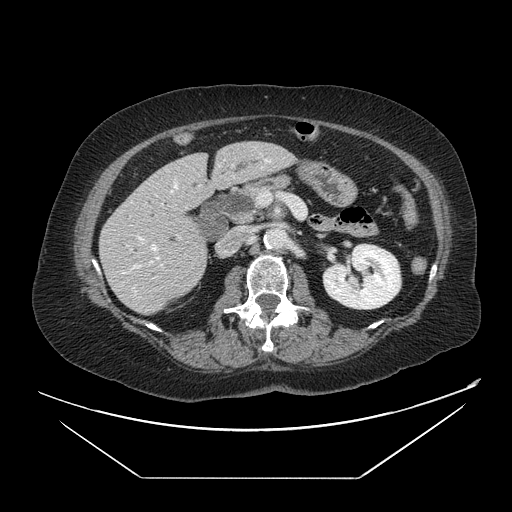
CT slice
pancreas: l=246, t=177, r=288, b=197